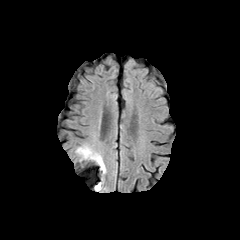
FLAIR MR image.
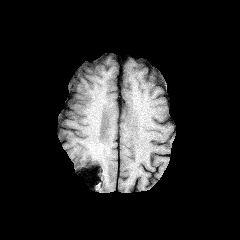
T1-weighted magnetic resonance of the same slice.
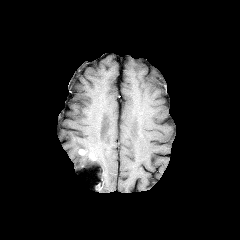
Post-contrast T1-weighted MRI.
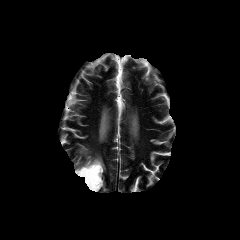
T2-weighted MRI.
Image size 240x240.
The edema is located at box(75, 144, 106, 176).